240x240 px | Slice 49 of 155 | Brain
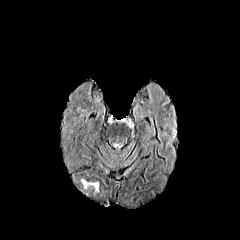
FLAIR magnetic resonance.
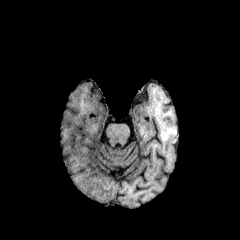
T1-weighted MRI.
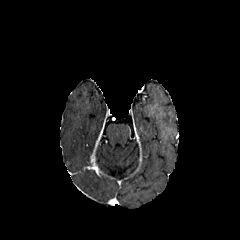
Same slice, post-contrast T1-weighted MR.
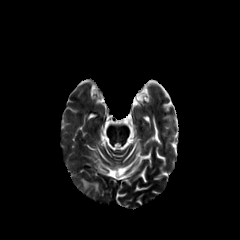
T2-weighted magnetic resonance.
The edema is bounded by 81:179:99:192.